FLAIR magnetic resonance.
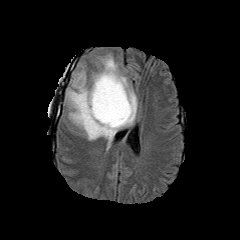
T1-weighted MR.
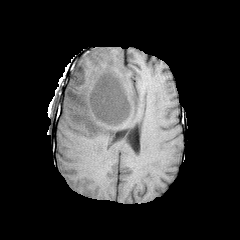
Post-contrast T1-weighted MR.
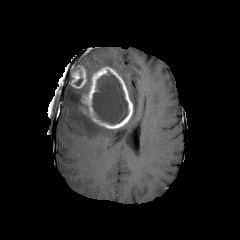
T2-weighted magnetic resonance.
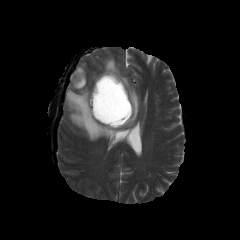
Head.
<segmentation>
  <enhancing_tumor>x1=71, y1=64, x2=86, y2=88; x1=80, y1=67, x2=132, y2=128</enhancing_tumor>
  <non-enhancing_tumor_core>x1=92, y1=74, x2=128, y2=124</non-enhancing_tumor_core>
  <edema>x1=64, y1=53, x2=138, y2=150</edema>
</segmentation>